CT image, Slice index 368
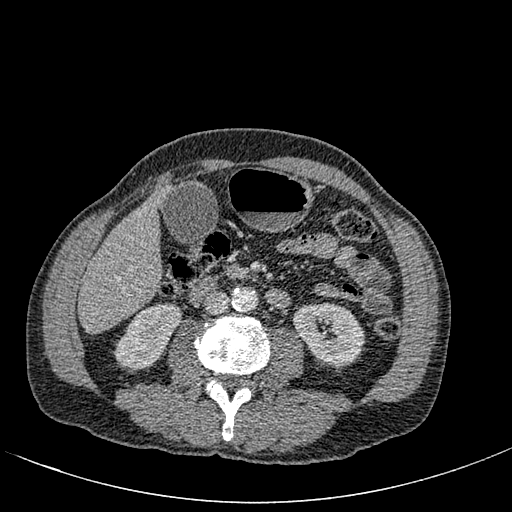 Annotated regions:
* kidney: 293 302 364 366, 115 304 181 369
* liver: 78 196 160 331